Slice index 57. 240x240 px.
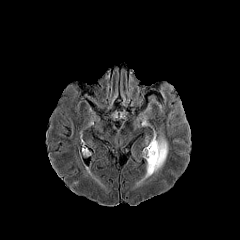
FLAIR MRI.
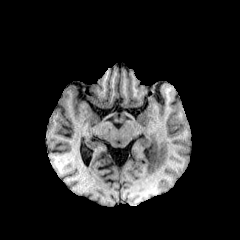
T1-weighted MRI.
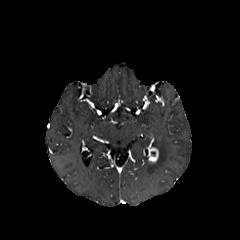
Post-contrast T1-weighted MR image.
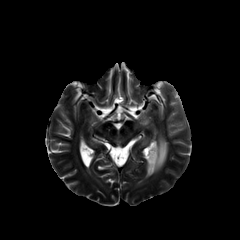
T2-weighted magnetic resonance.
{
  "edema": [
    "145,133,167,178"
  ],
  "enhancing_tumor": [
    "148,148,158,162"
  ]
}